Abdomen, Field of view 400x400 mm, CT image
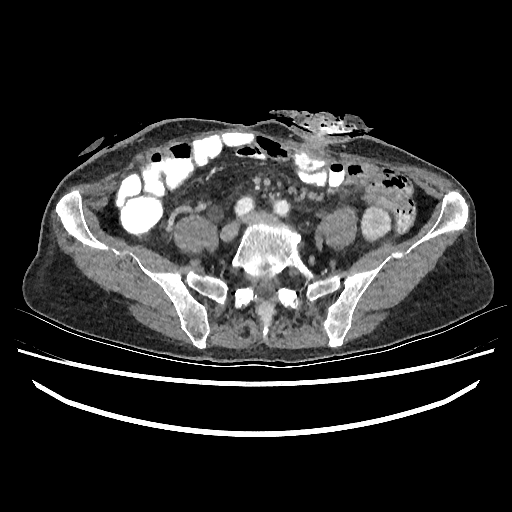

Annotated regions:
* kidney: box(362, 207, 390, 238); box(390, 251, 403, 257)